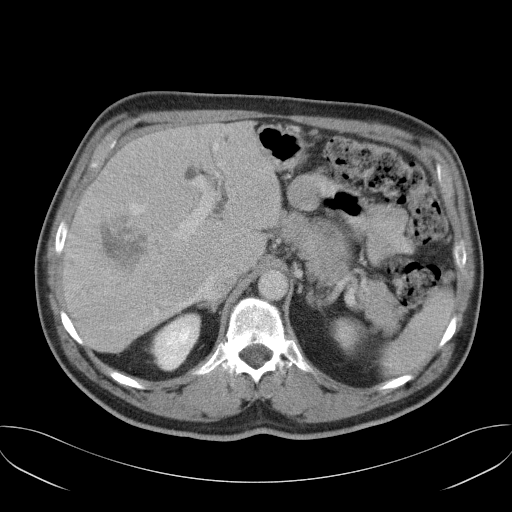

CT scan slice, Image size 512x512, Abdomen
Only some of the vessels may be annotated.
The liver tumor lies within (x1=101, y1=216, x2=149, y2=272). 5 hepatic vessel regions appear at (x1=216, y1=173, x2=218, y2=175), (x1=131, y1=204, x2=142, y2=213), (x1=176, y1=276, x2=214, y2=307), (x1=179, y1=176, x2=218, y2=239), (x1=154, y1=310, x2=161, y2=317).